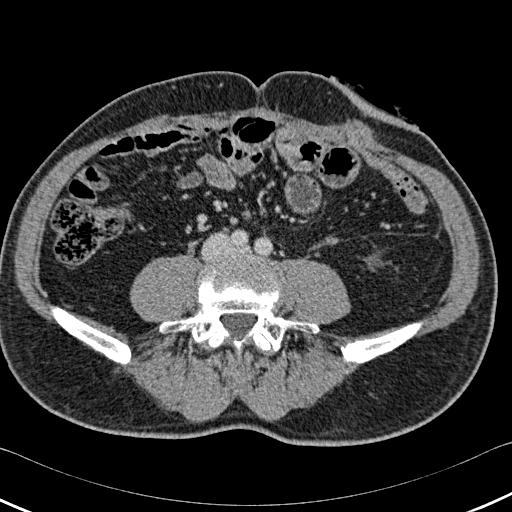 512x512 | CT image

Bone = l=233, t=338, r=245, b=353; l=53, t=308, r=130, b=363; l=160, t=263, r=318, b=351; l=341, t=324, r=420, b=362.